Slice 66/141, CT image 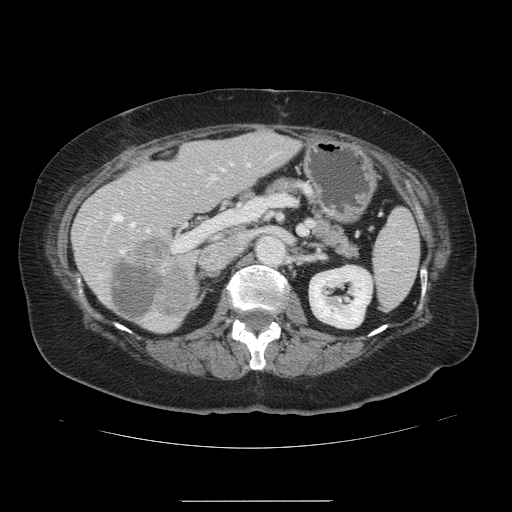
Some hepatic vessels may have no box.
<segmentation>
  <liver_tumor>(109, 237, 193, 321)</liver_tumor>
  <hepatic_vessel>(113, 214, 122, 220), (146, 228, 148, 231), (229, 162, 231, 164), (246, 163, 248, 165), (220, 213, 223, 218), (222, 202, 225, 204), (270, 154, 273, 156), (97, 215, 100, 217), (238, 203, 240, 205), (214, 217, 216, 223), (119, 249, 124, 252), (130, 222, 134, 226), (209, 175, 215, 179), (220, 168, 223, 169), (171, 220, 212, 251)</hepatic_vessel>
</segmentation>